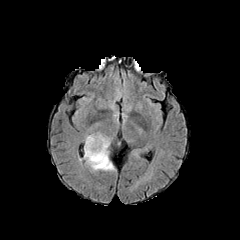
FLAIR MR.
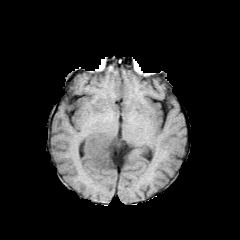
T1-weighted magnetic resonance.
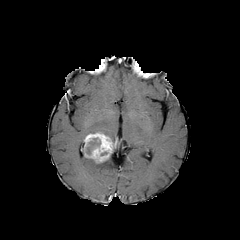
Post-contrast T1-weighted MRI.
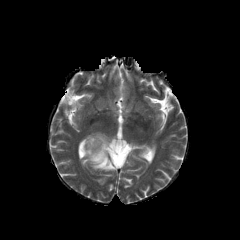
T2-weighted MR.
240x240 px
enhancing tumor: region(81, 133, 119, 163) | edema: region(79, 156, 115, 171)